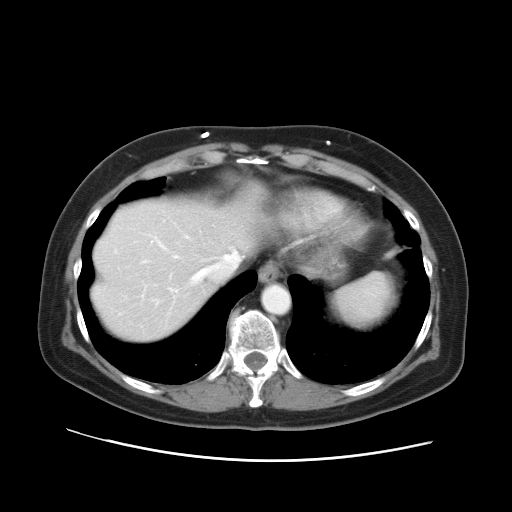
CT slice
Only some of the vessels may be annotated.
Hepatic vessel: [169, 288, 177, 293], [153, 300, 158, 303], [189, 249, 239, 284].